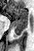 Image size 34x51, MRI slice, Medial temporal lobe
The posterior hippocampus is bounded by [13,22,27,35]. The anterior hippocampus lies within [10,6,27,21].